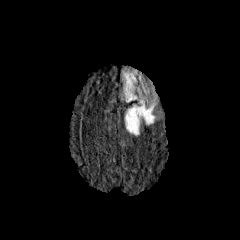
FLAIR MR image.
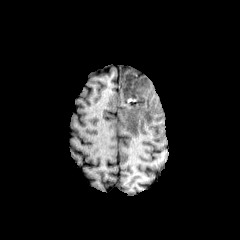
Same slice, T1-weighted MR.
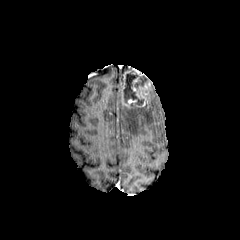
Post-contrast T1-weighted MR image.
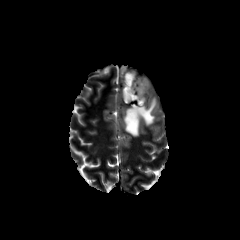
T2-weighted MRI of the same slice.
edema:
  - {"x1": 124, "y1": 106, "x2": 161, "y2": 136}
enhancing_tumor:
  - {"x1": 120, "y1": 68, "x2": 156, "y2": 109}
non-enhancing_tumor_core:
  - {"x1": 123, "y1": 73, "x2": 140, "y2": 103}